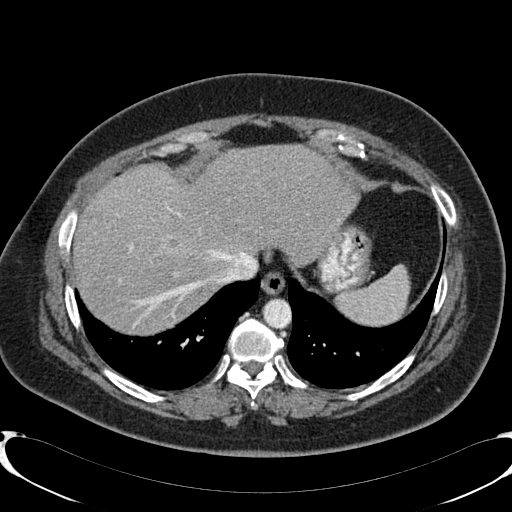
CT.
Liver: 75,146,361,332.
Liver lesion: 167,236,180,248.